MR image, Image size 35x55, Slice 11 of 32
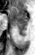 Posterior hippocampus — x1=16, y1=24, x2=26, y2=36.
Anterior hippocampus — x1=11, y1=6, x2=27, y2=23.